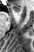 MRI slice
Segmented structures:
* anterior hippocampus: 11:5:20:11